Slice 36/40; Field of view 449 mm wide, 5.00 mm slice spacing; CT

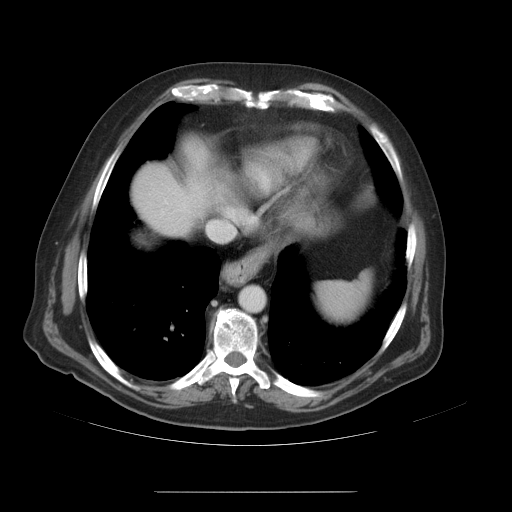

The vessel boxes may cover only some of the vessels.
<segmentation>
  <hepatic_vessel><bbox>181, 209, 183, 210</bbox></hepatic_vessel>
</segmentation>